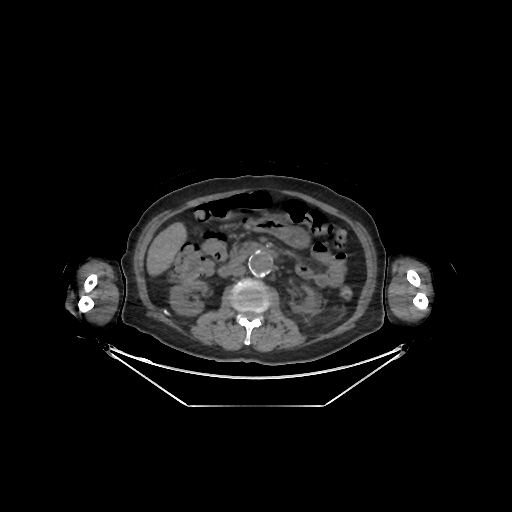 CT image
{
  "liver": [
    "l=147, t=223, r=185, b=273"
  ],
  "bone": [
    "l=78, t=274, r=96, b=312",
    "l=231, t=281, r=268, b=344",
    "l=407, t=269, r=428, b=309"
  ],
  "kidney": [
    "l=290, t=285, r=320, b=316",
    "l=170, t=279, r=212, b=316"
  ]
}